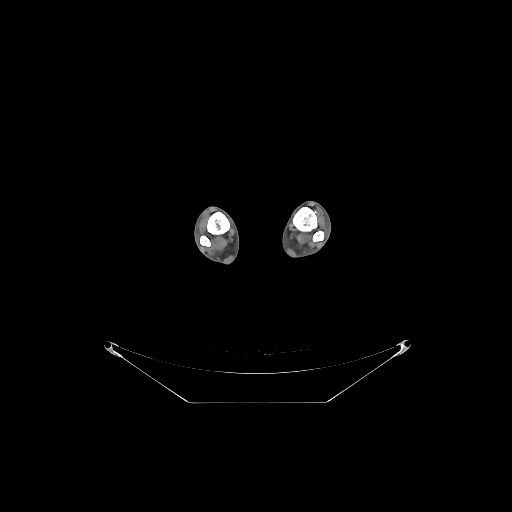 CT image | 512x512
Bone — 200:236:210:246, 207:212:229:234, 293:207:317:231, 313:231:323:241.